Slice 96/155, Image width 240 mm, Head, 240x240 px
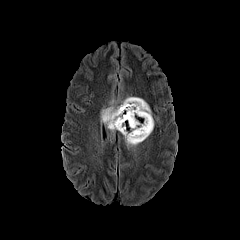
FLAIR MR.
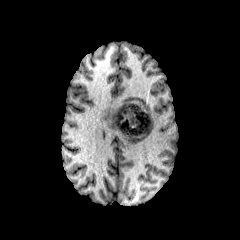
Same slice, T1-weighted MR image.
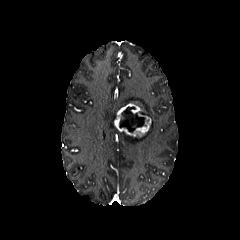
Post-contrast T1-weighted MR image of the same slice.
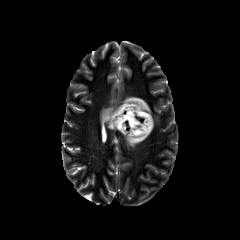
T2-weighted MR of the same slice.
Findings:
* non-enhancing tumor core: <bbox>119, 106, 145, 133</bbox>
* enhancing tumor: <bbox>114, 102, 151, 138</bbox>
* edema: <bbox>118, 95, 159, 147</bbox>, <bbox>99, 99, 115, 131</bbox>